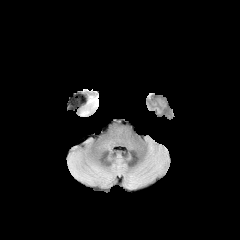
FLAIR magnetic resonance.
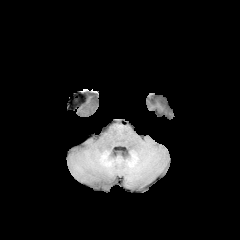
Same slice, T1-weighted MR.
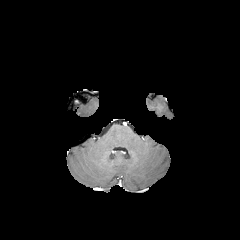
Post-contrast T1-weighted MRI.
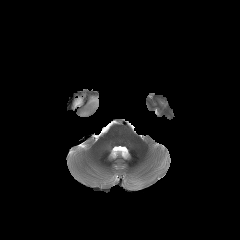
Same slice, T2-weighted MRI.
Head
edema: (x1=80, y1=96, x2=97, y2=115)